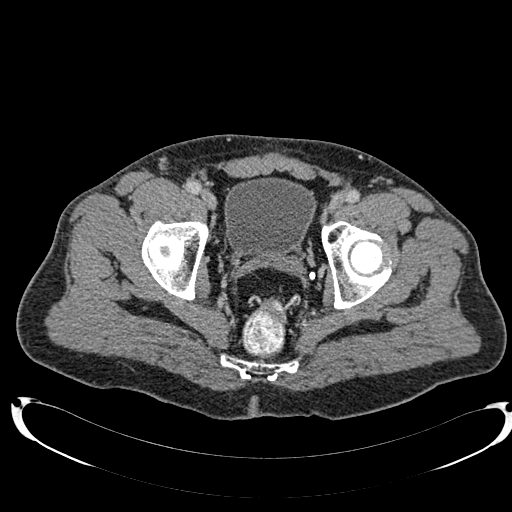 Pelvis; CT slice
Urinary bladder: bounding box x1=224 y1=177 x2=316 y2=264.